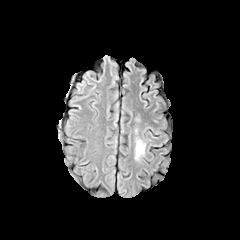
FLAIR MR image.
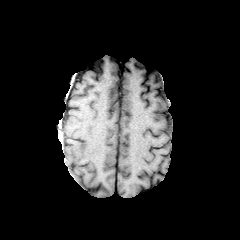
T1-weighted magnetic resonance.
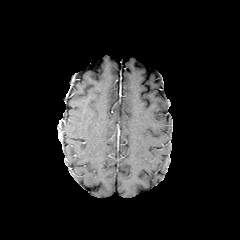
Post-contrast T1-weighted MRI of the same slice.
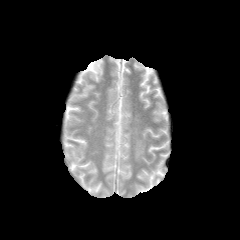
T2-weighted MRI of the same slice.
Edema: [x1=134, y1=129, x2=145, y2=159].